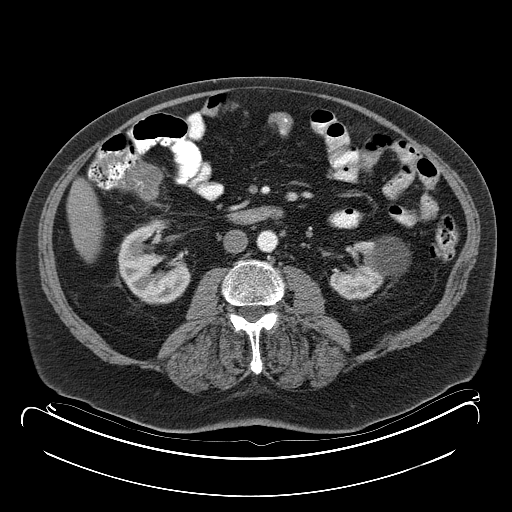

Computed tomography
Colon tumor: rect(124, 163, 161, 200).